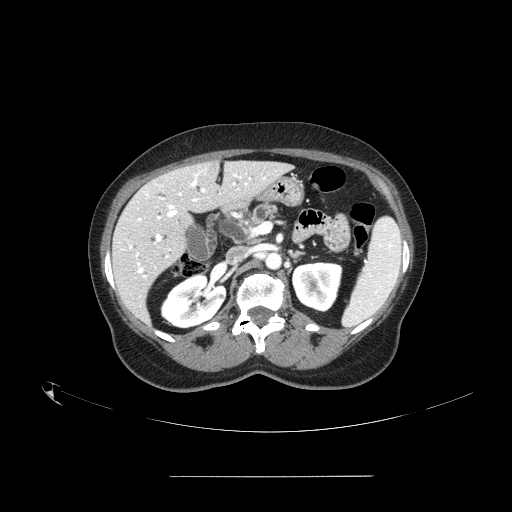
CT image. Abdomen.

pancreas:
  - (left=252, top=203, right=279, bottom=226)